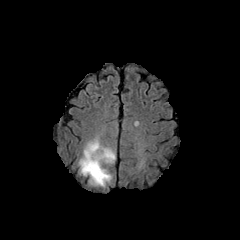
FLAIR MRI.
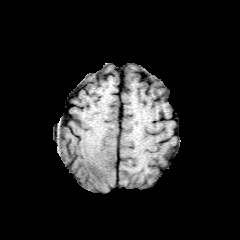
T1-weighted MRI.
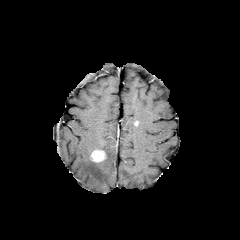
Post-contrast T1-weighted MRI of the same slice.
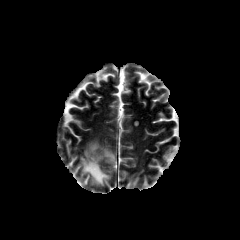
T2-weighted MR of the same slice.
240x240 px; Head
enhancing tumor: box=[90, 150, 106, 162] | edema: box=[77, 137, 115, 187]